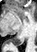 MR

Annotated regions:
* posterior hippocampus: x1=8, y1=39, x2=23, y2=45